CT slice

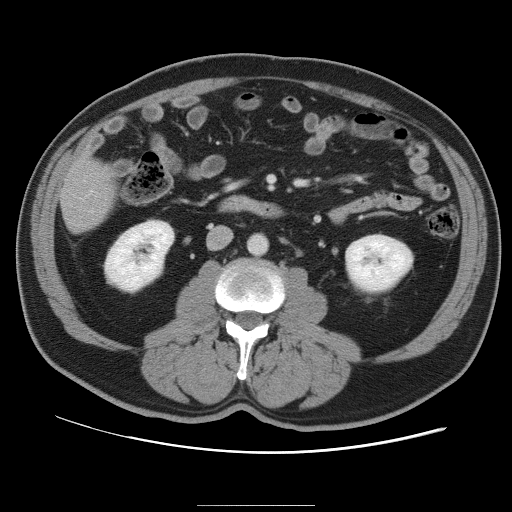 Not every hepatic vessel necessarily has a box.
hepatic_vessel:
  - [91,211,92,212]
  - [90,190,92,193]